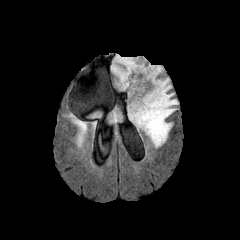
FLAIR MRI.
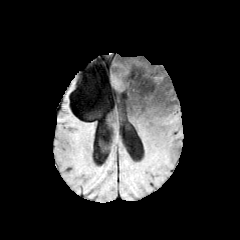
T1-weighted MR image of the same slice.
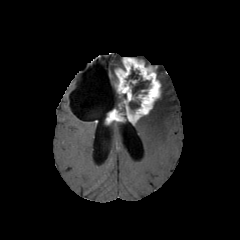
Post-contrast T1-weighted MRI of the same slice.
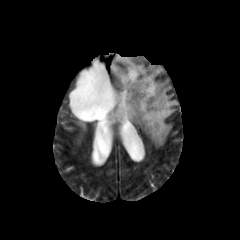
T2-weighted MR.
Head
2 enhancing tumor regions are located at l=115, t=58, r=160, b=122; l=107, t=109, r=123, b=122. 3 edema regions appear at l=88, t=110, r=101, b=117; l=135, t=77, r=178, b=147; l=111, t=56, r=121, b=75. 3 non-enhancing tumor core regions appear at l=116, t=92, r=127, b=119; l=128, t=100, r=140, b=111; l=125, t=70, r=149, b=97.